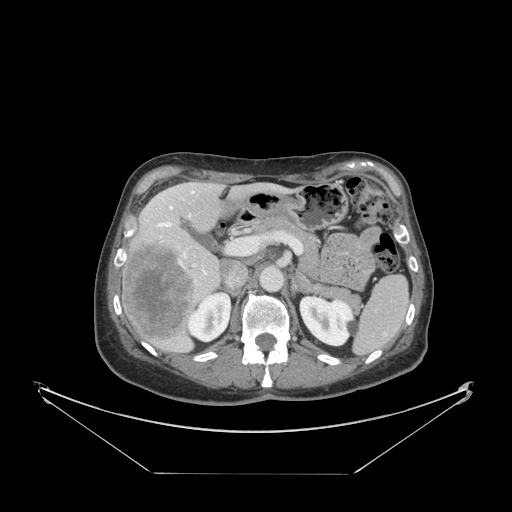

CT slice. 512x512 px.
spleen:
  - x1=354, y1=277, x2=409, y2=353